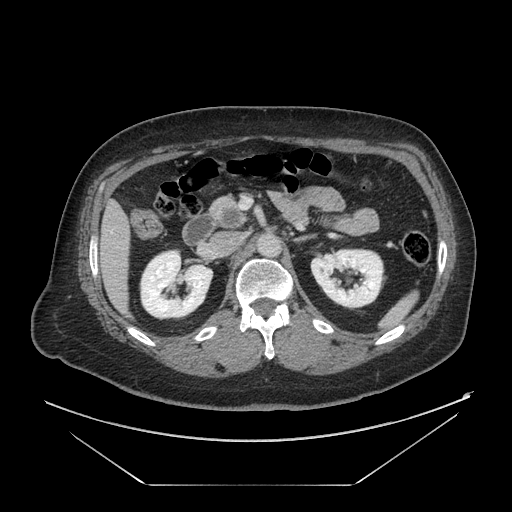 Abdomen | CT scan slice | Image size 512x512
Pancreas at l=211, t=198, r=244, b=227.
Pancreatic tumor at l=222, t=207, r=239, b=225.